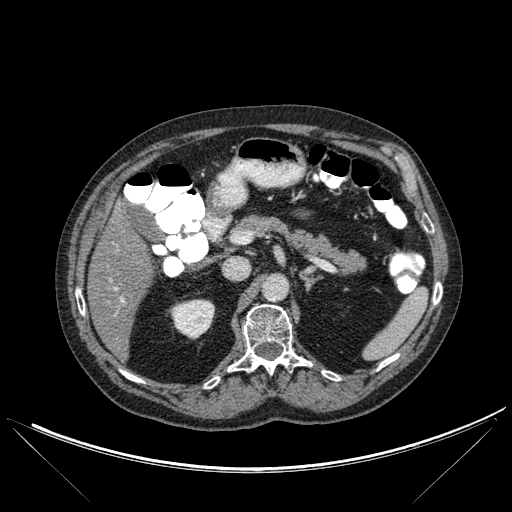 Liver; CT
Kidney: bounding box box=[171, 300, 214, 338].
Bone: bounding box box=[76, 290, 84, 314]; box=[377, 354, 398, 370]; box=[120, 370, 144, 382]; box=[433, 282, 442, 304]; box=[227, 304, 311, 374]; box=[322, 370, 340, 380].
Liver: bounding box box=[188, 262, 200, 267]; box=[88, 205, 152, 362].